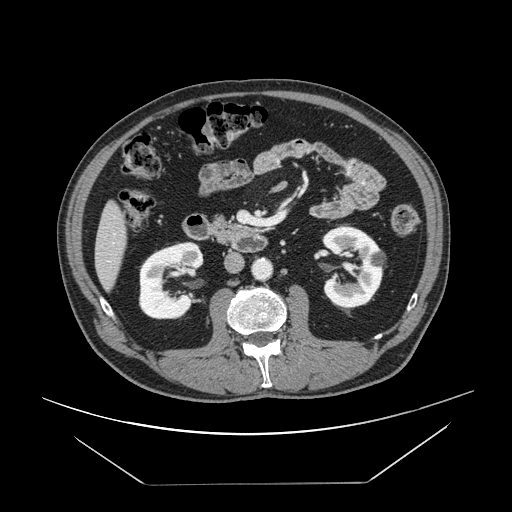
Abdomen, CT image
pancreas:
  - l=211, t=214, r=227, b=232